Liver, CT 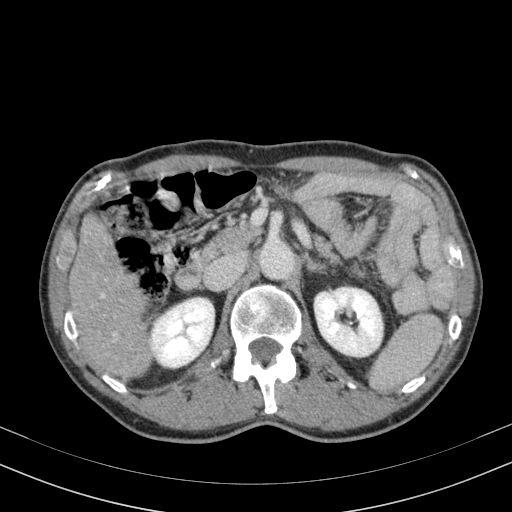
Liver — [x1=70, y1=211, x2=150, y2=379].
Kidney — [x1=152, y1=298, x2=213, y2=366], [x1=315, y1=288, x2=382, y2=355].